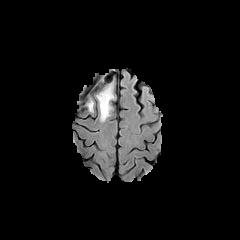
FLAIR MR.
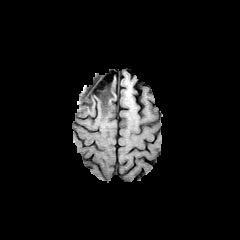
Same slice, T1-weighted MR.
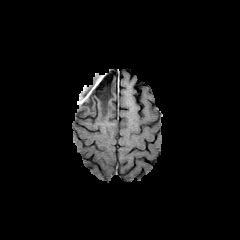
Post-contrast T1-weighted MR.
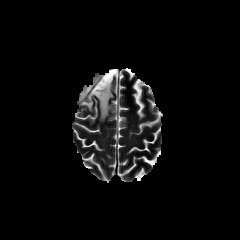
Same slice, T2-weighted MRI.
Brain
<segmentation>
  <edema>box=[88, 82, 114, 121]</edema>
  <non-enhancing_tumor_core>box=[84, 92, 91, 105]; box=[94, 81, 111, 103]</non-enhancing_tumor_core>
</segmentation>